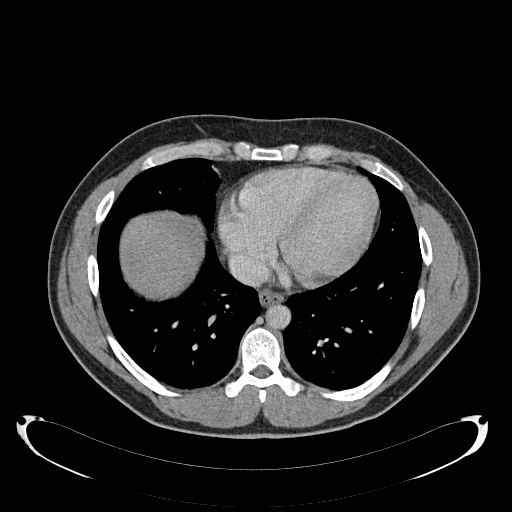

512x512 px. CT slice.

Liver at 120:214:203:296.